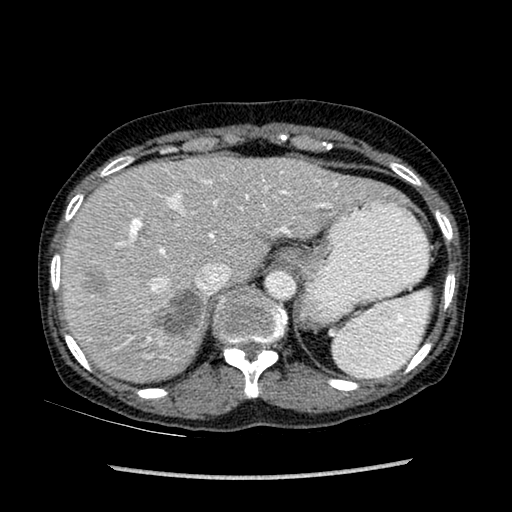 Abdomen; Image size 512x512; CT image

Liver — box=[61, 157, 385, 381].
Hepatic lesion — box=[151, 288, 202, 337]; box=[82, 268, 109, 295].